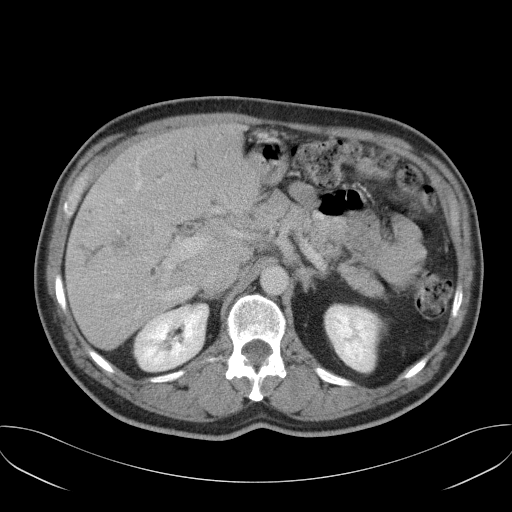

CT image; Liver
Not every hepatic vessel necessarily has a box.
hepatic vessel: region(164, 286, 190, 299); region(230, 230, 247, 237); region(164, 236, 209, 268); region(212, 207, 224, 212) | liver tumor: region(113, 234, 132, 251)